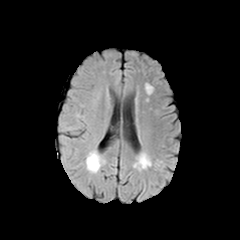
FLAIR magnetic resonance.
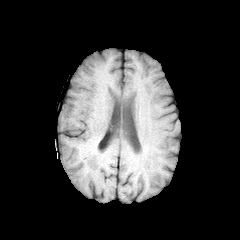
Same slice, T1-weighted MR image.
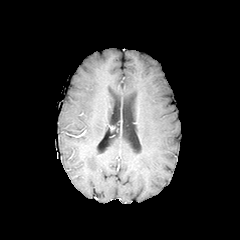
Post-contrast T1-weighted magnetic resonance of the same slice.
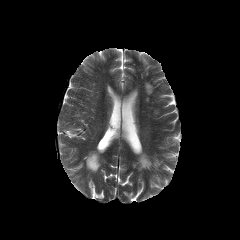
T2-weighted MRI.
Head
<segmentation>
  <edema>(x1=86, y1=151, x2=99, y2=171)</edema>
</segmentation>